Computed tomography 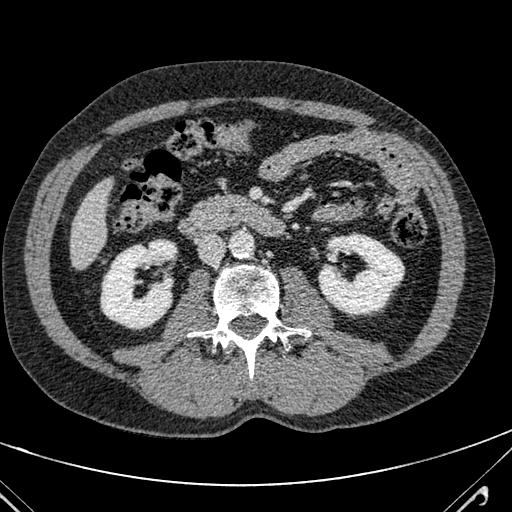 Liver: bounding box (71,178,112,266).